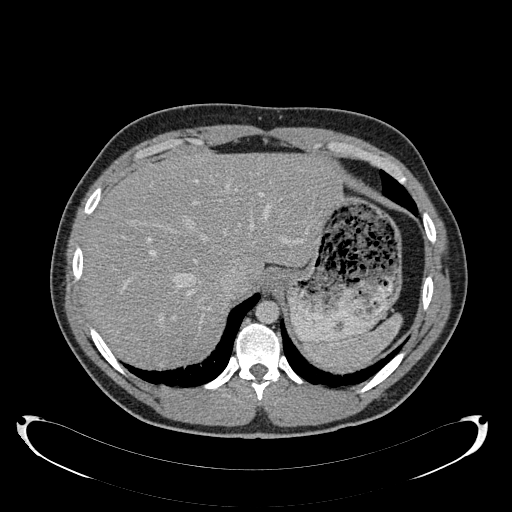 Computed tomography
Liver = 83,153,337,364.